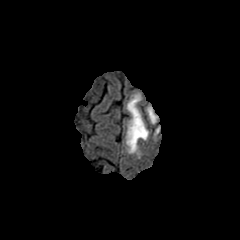
FLAIR MRI.
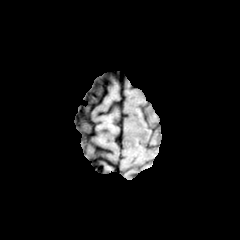
T1-weighted MR image of the same slice.
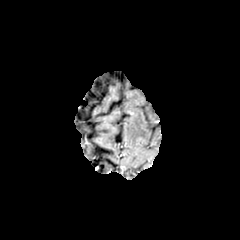
Post-contrast T1-weighted magnetic resonance.
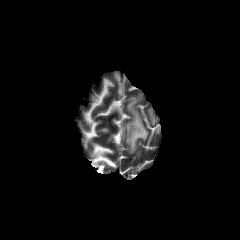
T2-weighted magnetic resonance.
Head | 240x240 px
{
  "edema": [
    "box(124, 93, 159, 155)"
  ]
}